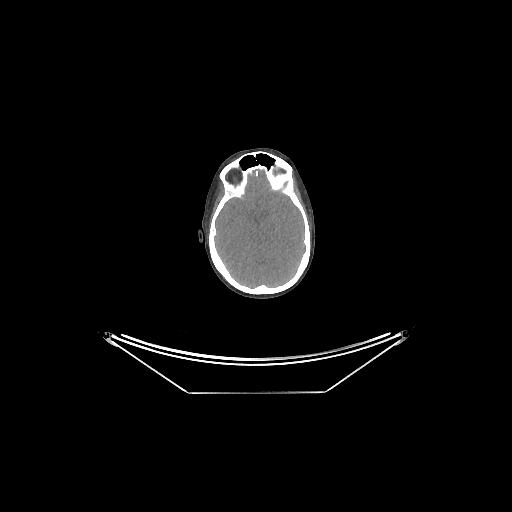
CT image. 512x512.

brain:
  - 214,169,305,287